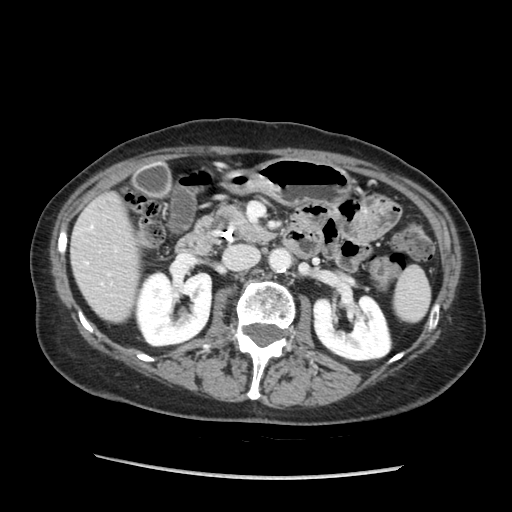

CT slice
Pancreatic tumor = 227:209:242:218.
Pancreas = 212:207:270:242.